512x512 px, Slice index 132, Field of view 350x350 mm, CT image
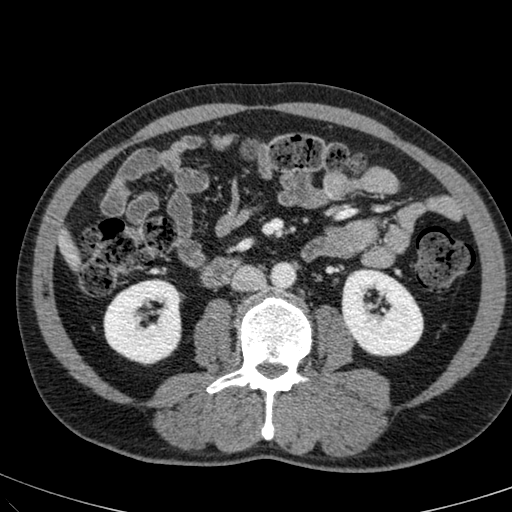
- liver: (62, 237, 72, 253)
- kidney: (343, 271, 420, 354), (105, 281, 179, 362)